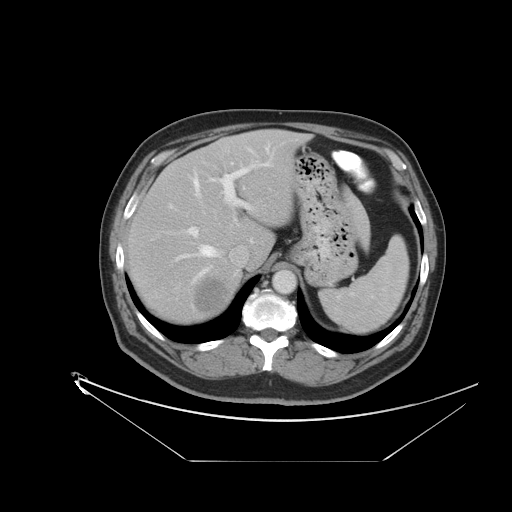 512x512 px; CT slice
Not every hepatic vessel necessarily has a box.
13 hepatic vessel regions are bounded by x1=177 y1=254 x2=189 y2=259, x1=225 y1=195 x2=227 y2=200, x1=265 y1=144 x2=269 y2=151, x1=188 y1=227 x2=197 y2=236, x1=243 y1=203 x2=250 y2=208, x1=234 y1=163 x2=270 y2=176, x1=229 y1=195 x2=230 y2=197, x1=200 y1=245 x2=217 y2=256, x1=248 y1=149 x2=253 y2=152, x1=209 y1=178 x2=213 y2=180, x1=194 y1=268 x2=208 y2=279, x1=191 y1=172 x2=199 y2=195, x1=250 y1=240 x2=252 y2=241. The liver tumor lies within x1=193 y1=278 x2=229 y2=312.